Computed tomography | Pelvis
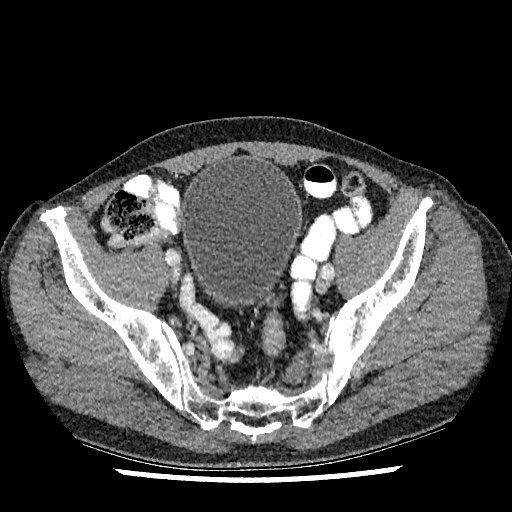
The urinary bladder lies within bbox=[180, 158, 299, 307].